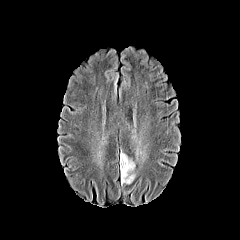
FLAIR magnetic resonance.
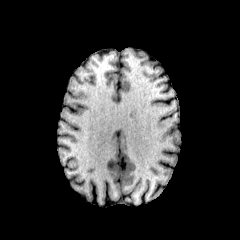
T1-weighted MRI of the same slice.
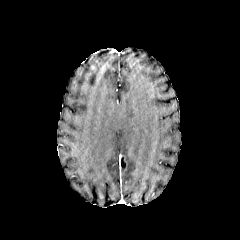
Same slice, post-contrast T1-weighted MRI.
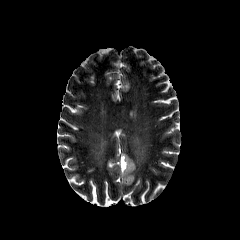
T2-weighted MR image.
Head
edema: <box>121,153,135,183</box> | non-enhancing tumor core: <box>120,156,125,169</box>